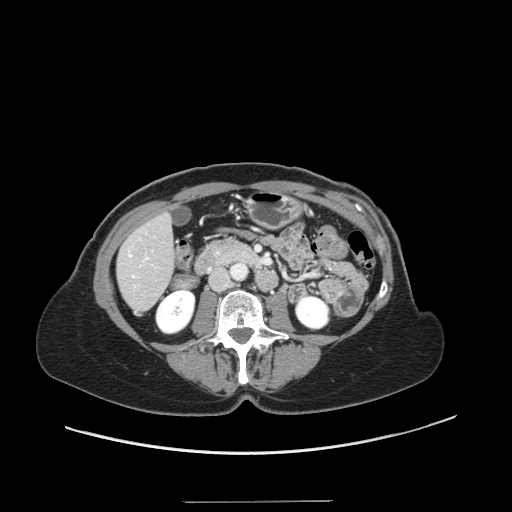 Computed tomography | Abdomen

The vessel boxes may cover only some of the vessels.
Annotated regions:
* hepatic vessel: [x1=129, y1=250, x2=131, y2=255]